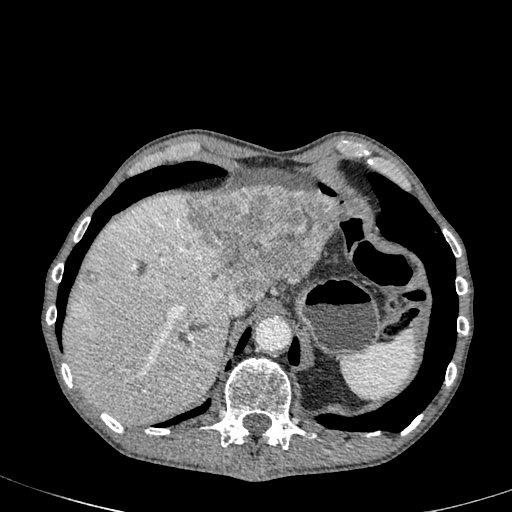 Abdomen; CT image

The hepatic lesion lies within rect(184, 186, 343, 306). 3 liver regions are bounded by rect(62, 195, 237, 425); rect(285, 275, 302, 282); rect(333, 199, 348, 222).